CT slice 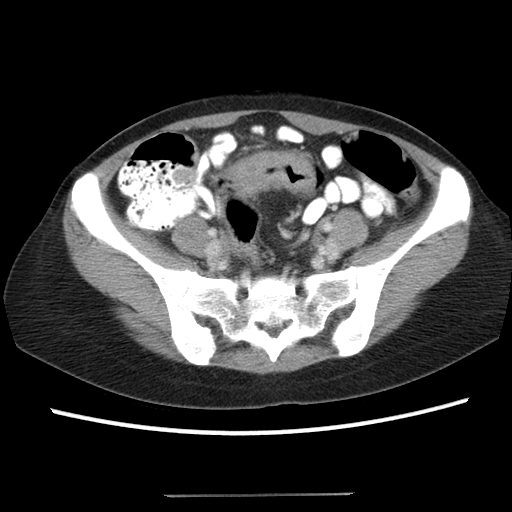

colon tumor: 228:152:316:196